240x240 px
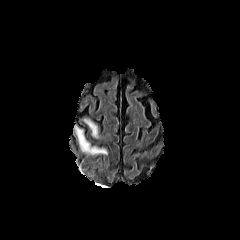
FLAIR magnetic resonance.
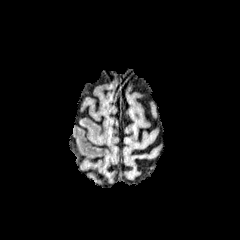
T1-weighted MR.
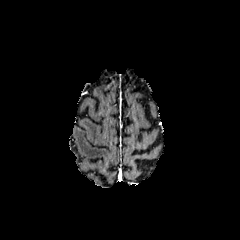
Post-contrast T1-weighted magnetic resonance of the same slice.
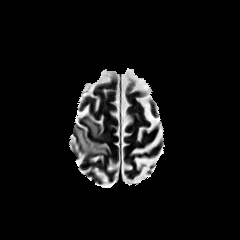
T2-weighted MRI.
- edema: x1=84 y1=118 x2=98 y2=137, x1=74 y1=125 x2=107 y2=153